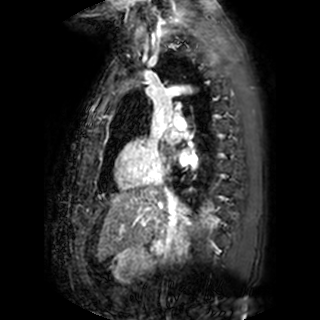 MRI slice | Cardiac

2 left atrium regions are bounded by region(178, 150, 193, 162); region(165, 128, 176, 142).